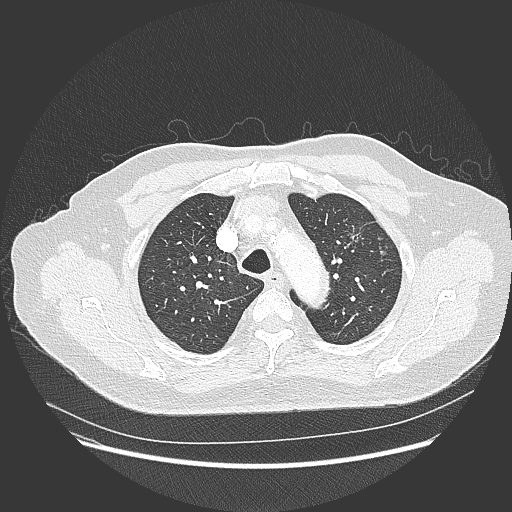 Image size 512x512; Chest; CT scan slice
lung tumor: (347, 223, 365, 248), (378, 245, 388, 263)